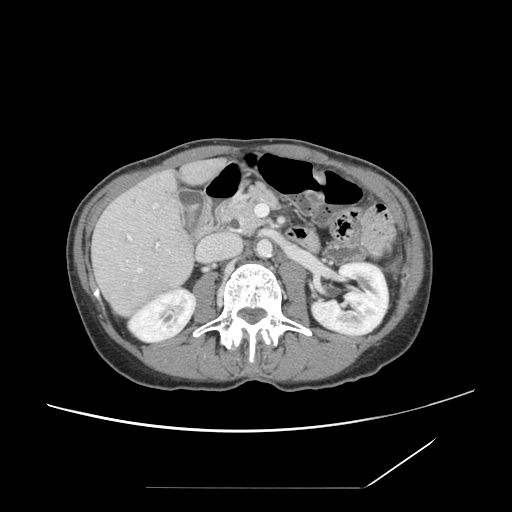

CT, Abdomen

pancreas:
  - <box>216,182,280,235</box>